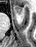 MRI | Medial temporal lobe

The anterior hippocampus lies within [x1=14, y1=6, x2=21, y2=13].